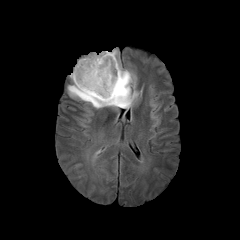
FLAIR MR image.
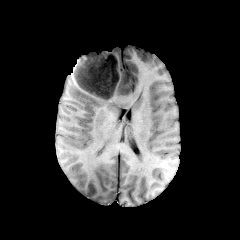
Same slice, T1-weighted magnetic resonance.
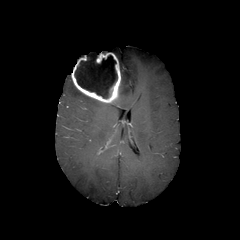
Same slice, post-contrast T1-weighted MR image.
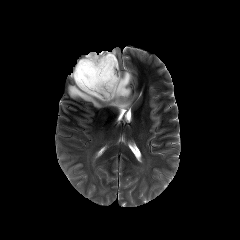
T2-weighted MR image.
The enhancing tumor is bounded by 71, 52, 120, 104. The non-enhancing tumor core appears at 74, 53, 117, 98. 2 edema regions are located at 67, 61, 140, 111; 111, 48, 119, 57.